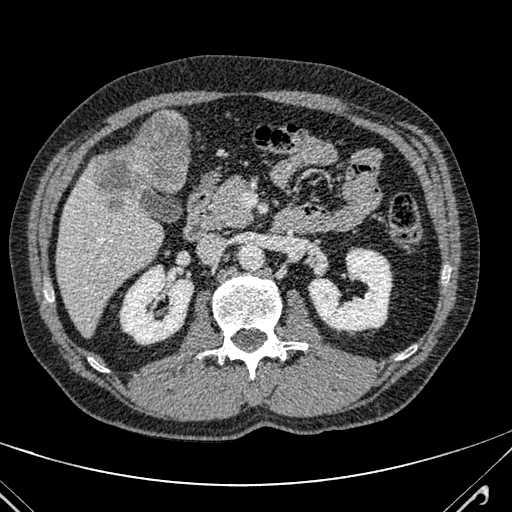
CT scan slice

liver lesion: [92,112,188,209] | liver: [57,157,162,336]